CT scan slice. 512x512.
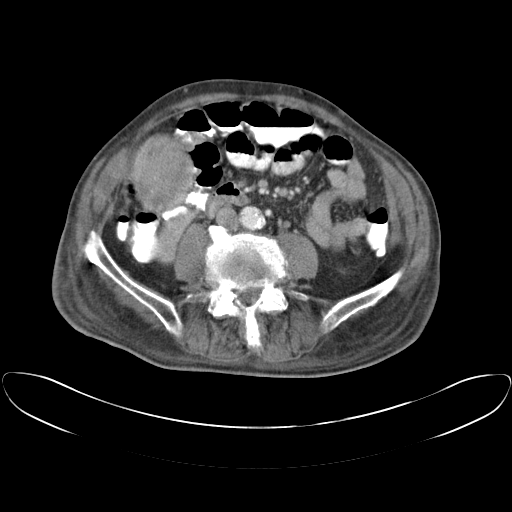 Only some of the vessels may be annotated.
The liver tumor is bounded by <bbox>140, 139, 185, 202</bbox>. The hepatic vessel appears at <bbox>168, 208, 190, 218</bbox>.